Liver; CT slice 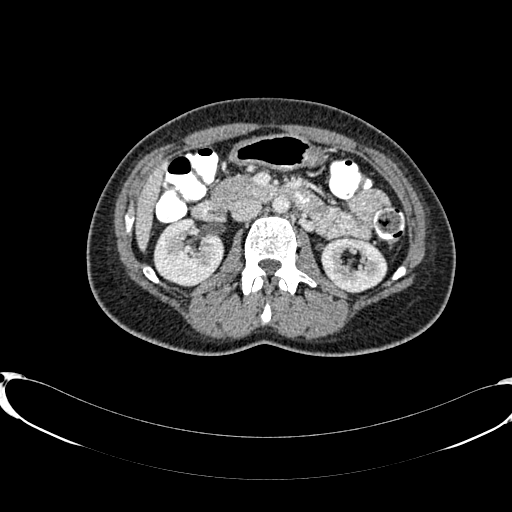

liver:
  - bbox=[135, 162, 165, 249]
kidney:
  - bbox=[322, 239, 385, 291]
  - bbox=[155, 220, 222, 284]